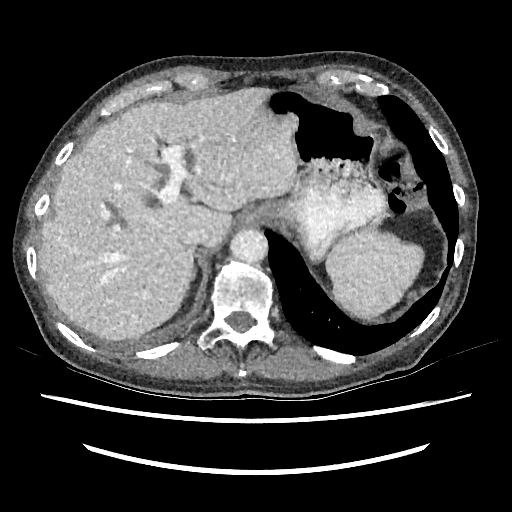 Abdomen | CT scan slice
Liver = l=38, t=89, r=295, b=340.